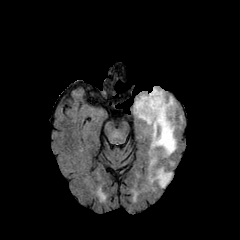
FLAIR MR image.
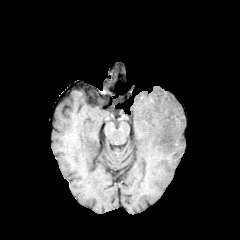
T1-weighted MRI.
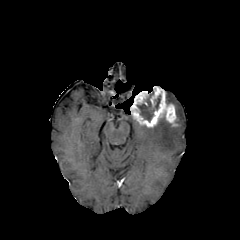
Post-contrast T1-weighted magnetic resonance.
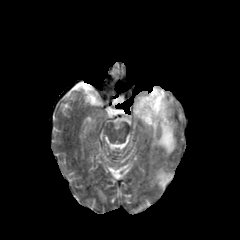
Same slice, T2-weighted MR.
Image size 240x240
Findings:
* enhancing tumor: [x1=130, y1=86, x2=175, y2=127]
* edema: [x1=150, y1=120, x2=176, y2=155], [x1=155, y1=168, x2=172, y2=187]
* non-enhancing tumor core: [x1=137, y1=90, x2=160, y2=121]